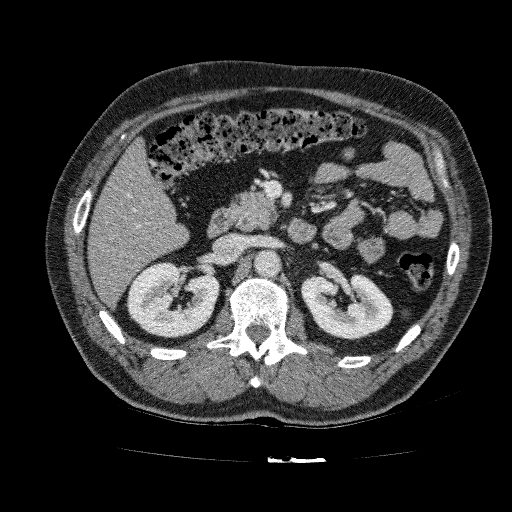
Abdomen; Computed tomography
kidney:
  - left=302, top=275, right=392, bottom=338
  - left=128, top=263, right=218, bottom=336
liver:
  - left=87, top=138, right=189, bottom=307